Lower abdomen. CT image. Field of view 350 mm wide, 0.70 mm slice spacing. Slice index 133.
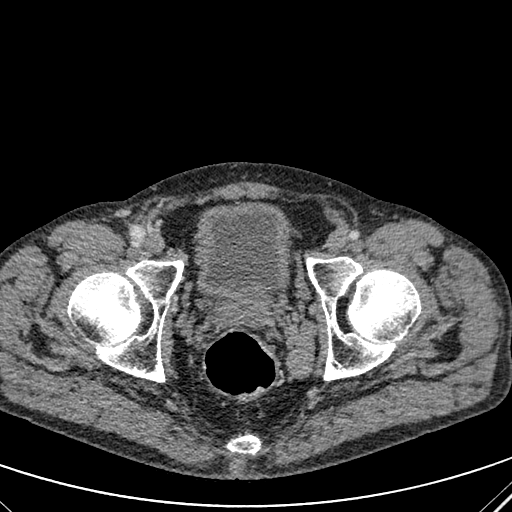

<segmentation>
  <urinary_bladder>l=204, t=209, r=280, b=293</urinary_bladder>
</segmentation>